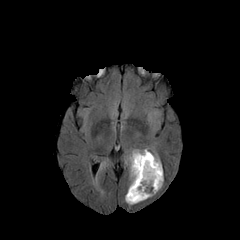
FLAIR MR image.
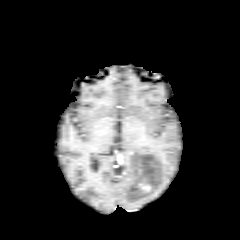
T1-weighted MR image of the same slice.
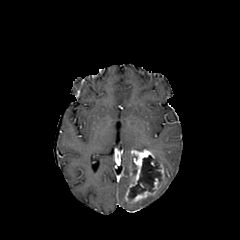
Same slice, post-contrast T1-weighted magnetic resonance.
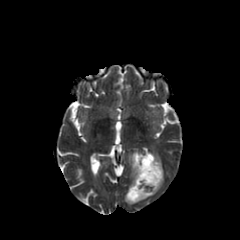
Same slice, T2-weighted MR.
edema:
  - box(125, 151, 135, 189)
  - box(144, 147, 161, 164)
  - box(124, 193, 155, 205)
enhancing_tumor:
  - box(157, 163, 164, 177)
  - box(130, 149, 154, 187)
  - box(131, 178, 159, 201)
non-enhancing_tumor_core:
  - box(129, 155, 161, 199)